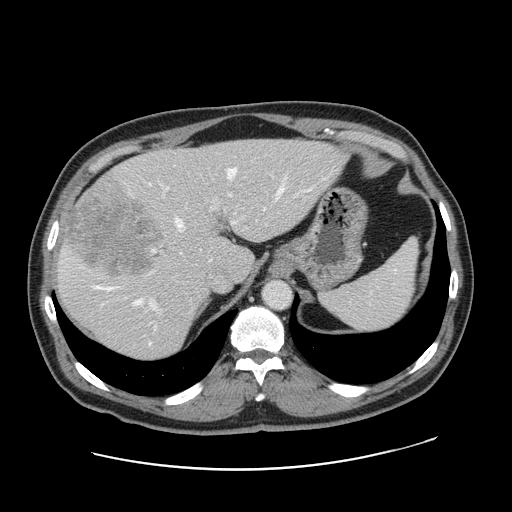
Computed tomography | Abdomen
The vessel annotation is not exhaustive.
Segmented structures:
- hepatic vessel: [x1=227, y1=167, x2=237, y2=178], [x1=160, y1=183, x2=168, y2=194], [x1=234, y1=211, x2=235, y2=212], [x1=210, y1=206, x2=214, y2=209], [x1=224, y1=208, x2=225, y2=209], [x1=263, y1=207, x2=265, y2=209], [x1=149, y1=300, x2=157, y2=309], [x1=151, y1=322, x2=156, y2=328], [x1=149, y1=182, x2=150, y2=184], [x1=241, y1=217, x2=242, y2=218], [x1=276, y1=182, x2=286, y2=197], [x1=320, y1=168, x2=333, y2=180], [x1=175, y1=218, x2=183, y2=229], [x1=231, y1=220, x2=237, y2=228], [x1=306, y1=186, x2=313, y2=191]
- liver tumor: [x1=65, y1=195, x2=161, y2=276]